CT. Abdomen. Slice index 125.

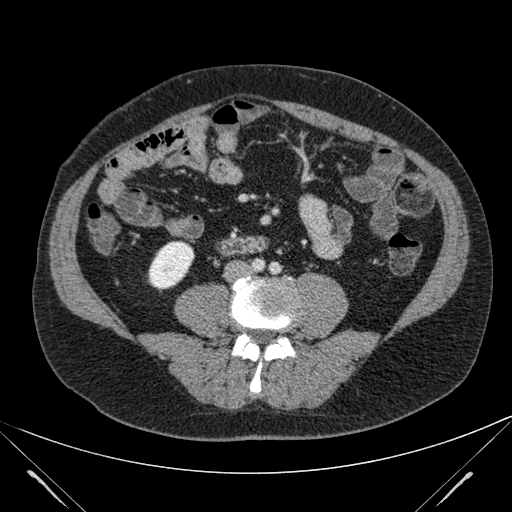

kidney:
  - [x1=149, y1=242, x2=193, y2=288]